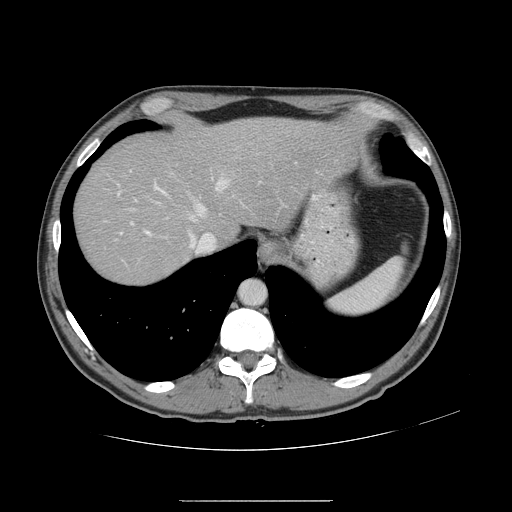

Computed tomography. Abdomen. 512x512 px.

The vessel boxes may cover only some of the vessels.
Hepatic vessel: bounding box {"x1": 217, "y1": 178, "x2": 227, "y2": 190}, {"x1": 189, "y1": 216, "x2": 194, "y2": 219}, {"x1": 189, "y1": 233, "x2": 214, "y2": 248}, {"x1": 195, "y1": 204, "x2": 205, "y2": 216}, {"x1": 145, "y1": 231, "x2": 149, "y2": 234}, {"x1": 154, "y1": 183, "x2": 163, "y2": 192}, {"x1": 118, "y1": 192, "x2": 119, "y2": 194}.